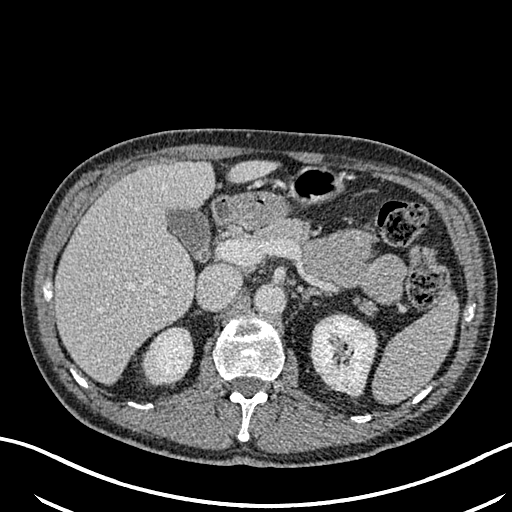 CT image.
<segmentation>
  <kidney>(312, 316, 375, 391), (145, 328, 192, 381)</kidney>
  <liver>(55, 161, 213, 383), (227, 161, 277, 182)</liver>
</segmentation>